FLAIR MR image.
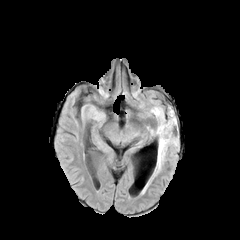
T1-weighted MR.
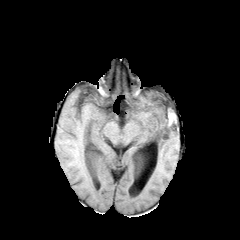
Post-contrast T1-weighted MR.
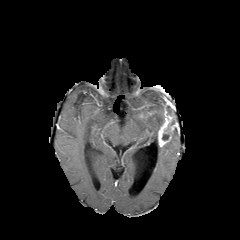
T2-weighted MR image.
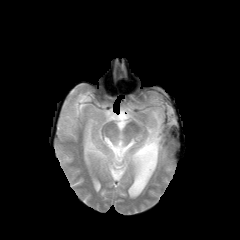
Brain.
Enhancing tumor: bounding box (x1=158, y1=118, x2=168, y2=145).
Non-enhancing tumor core: bounding box (x1=160, y1=105, x2=177, y2=147).
Edema: bounding box (x1=149, y1=101, x2=162, y2=139), (x1=156, y1=134, x2=175, y2=168).